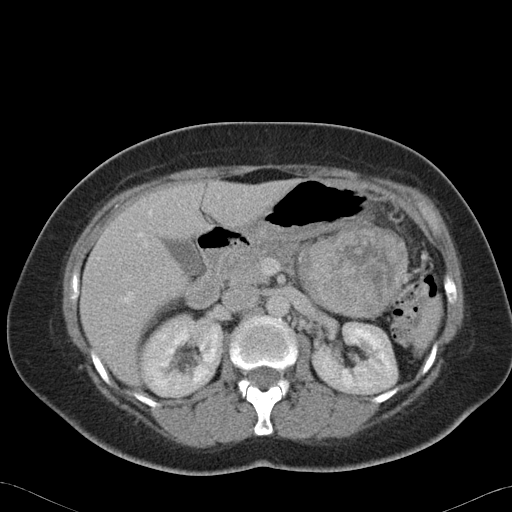
Abdomen | Image size 512x512 | CT image
pancreatic_tumor:
  - (299, 227, 408, 317)
pancreas:
  - (222, 243, 315, 283)